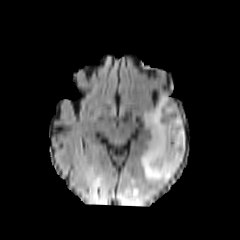
FLAIR magnetic resonance.
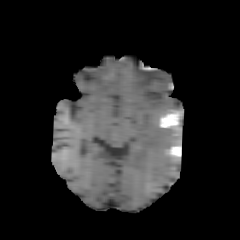
T1-weighted MRI of the same slice.
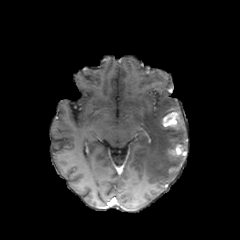
Same slice, post-contrast T1-weighted MR image.
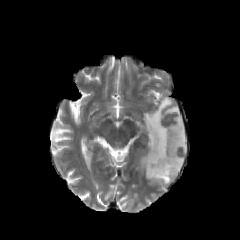
T2-weighted magnetic resonance.
The non-enhancing tumor core is located at x1=171 y1=135 x2=180 y2=141. The edema lies within x1=139 y1=93 x2=186 y2=184. 2 enhancing tumor regions are located at x1=162 y1=111 x2=179 y2=129, x1=169 y1=144 x2=186 y2=156.